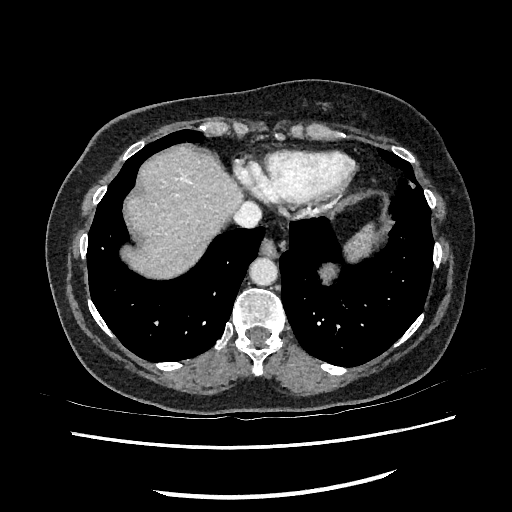
CT scan slice.
Segmented structures:
* liver: bbox=[128, 147, 240, 277]